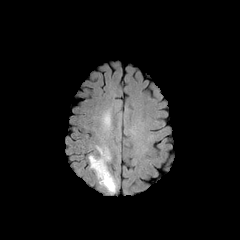
FLAIR MR image.
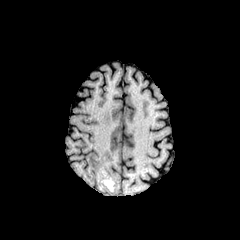
T1-weighted magnetic resonance of the same slice.
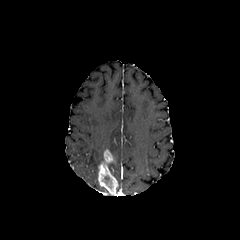
Post-contrast T1-weighted magnetic resonance.
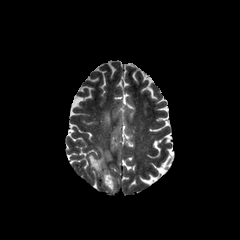
Same slice, T2-weighted MRI.
Brain.
2 edema regions are located at region(95, 145, 104, 163); region(100, 109, 111, 131). The non-enhancing tumor core lies within region(102, 175, 112, 184). The enhancing tumor is bounded by region(96, 149, 118, 195).